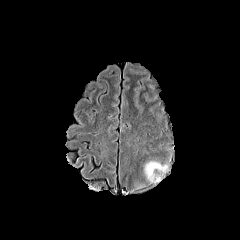
FLAIR magnetic resonance.
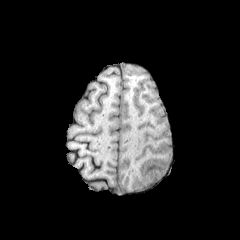
T1-weighted MR.
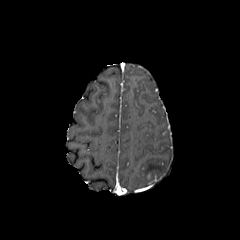
Post-contrast T1-weighted MR.
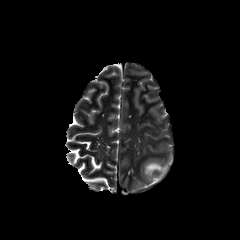
Same slice, T2-weighted MR.
The edema is located at l=145, t=162, r=167, b=173.